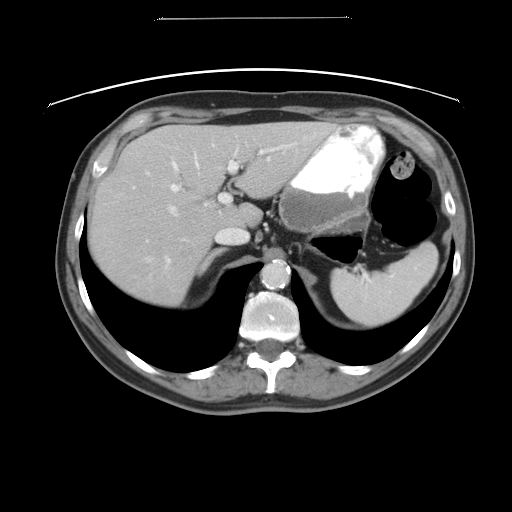
Abdomen. CT scan slice. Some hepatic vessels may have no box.
13 hepatic vessel regions appear at (left=260, top=142, right=296, bottom=153), (left=146, top=256, right=151, bottom=261), (left=166, top=257, right=170, bottom=263), (left=228, top=160, right=238, bottom=171), (left=216, top=228, right=248, bottom=242), (left=145, top=170, right=149, bottom=173), (left=184, top=238, right=187, bottom=240), (left=205, top=202, right=207, bottom=205), (left=171, top=184, right=180, bottom=191), (left=219, top=194, right=231, bottom=202), (left=133, top=186, right=134, bottom=187), (left=171, top=156, right=177, bottom=170), (left=169, top=205, right=177, bottom=214).